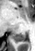

Magnetic resonance
<segmentation>
  <posterior_hippocampus>13 31 25 42</posterior_hippocampus>
</segmentation>